35x51 px; MRI; Medial temporal lobe; Slice index 13

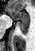

Posterior hippocampus: <box>17,23,29,34</box>.
Anterior hippocampus: <box>7,8,29,22</box>.